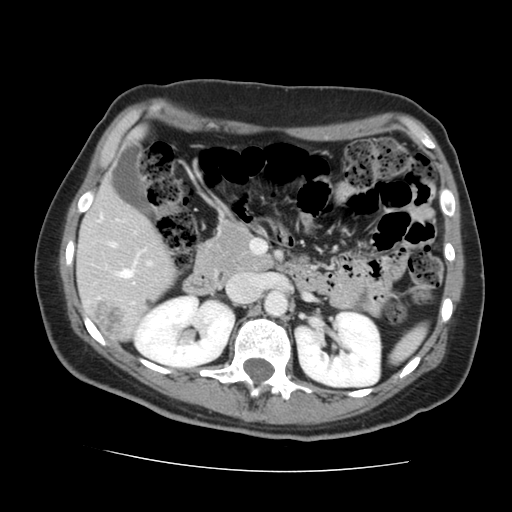
CT, Abdomen
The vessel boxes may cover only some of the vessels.
The liver tumor is at bbox=[95, 302, 120, 335]. 5 hepatic vessel regions are located at bbox=[109, 243, 114, 246]; bbox=[147, 263, 150, 264]; bbox=[98, 216, 101, 221]; bbox=[117, 268, 132, 277]; bbox=[134, 261, 135, 264].